Abdomen. Computed tomography. 512x512.
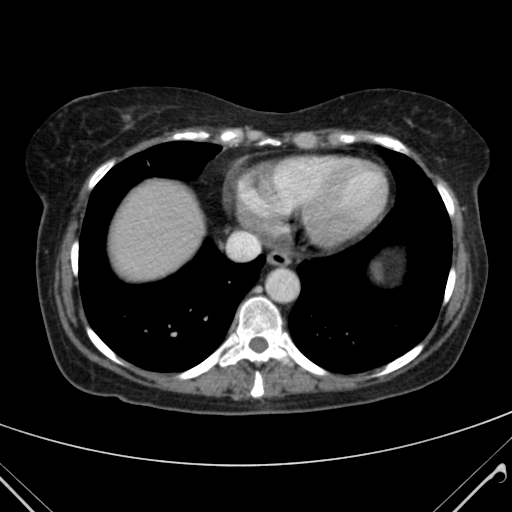 Segmented structures:
• liver: x1=112 y1=183 x2=202 y2=282